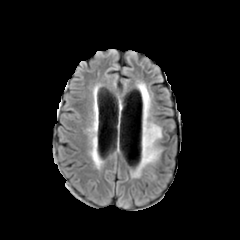
FLAIR MR.
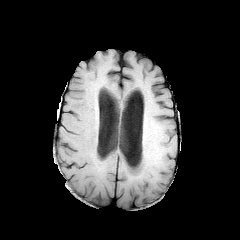
T1-weighted MR.
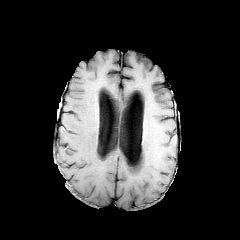
Post-contrast T1-weighted MR of the same slice.
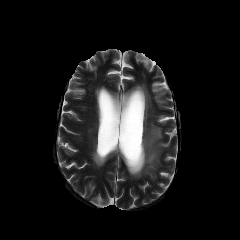
Same slice, T2-weighted MR image.
Brain, Image size 240x240
Edema: bounding box 134,84,161,175.